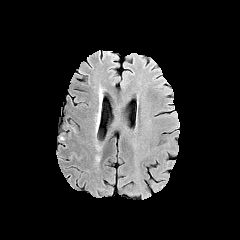
FLAIR MRI.
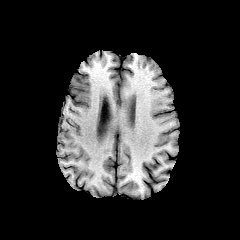
T1-weighted MRI.
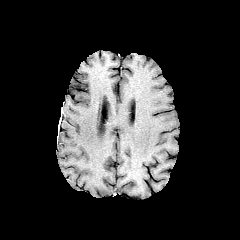
Post-contrast T1-weighted MRI.
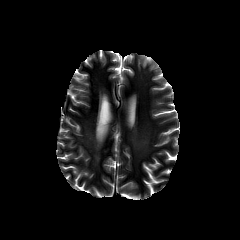
T2-weighted magnetic resonance of the same slice.
Brain | 240x240
The edema is bounded by x1=94, y1=107, x2=100, y2=150.